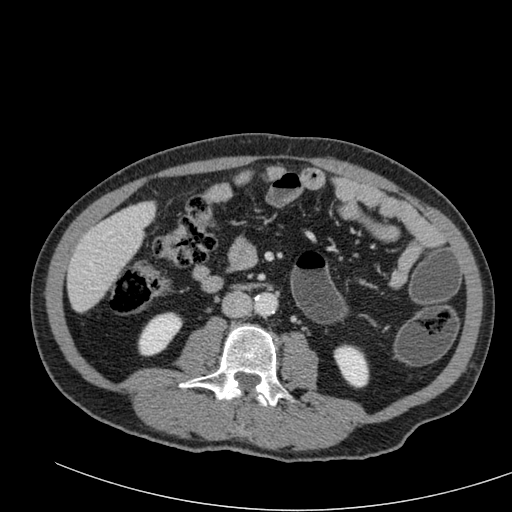
CT

Segmented structures:
* kidney: {"x1": 139, "y1": 313, "x2": 180, "y2": 354}, {"x1": 335, "y1": 347, "x2": 367, "y2": 386}
* liver: {"x1": 67, "y1": 202, "x2": 154, "y2": 311}